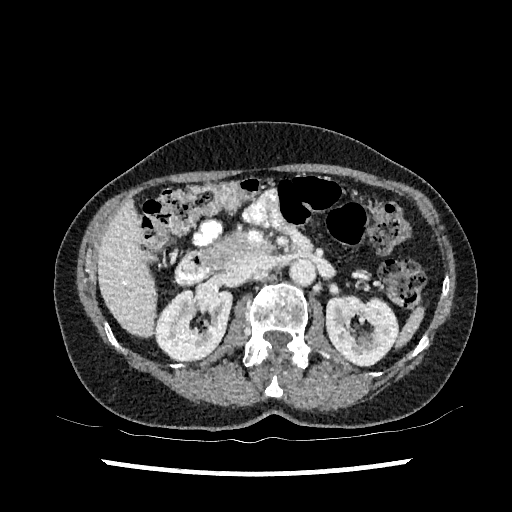 Computed tomography, Abdomen, Image size 512x512

2 kidney regions are bounded by l=156, t=280, r=231, b=360; l=326, t=297, r=397, b=365. The liver lies within l=99, t=202, r=155, b=336.